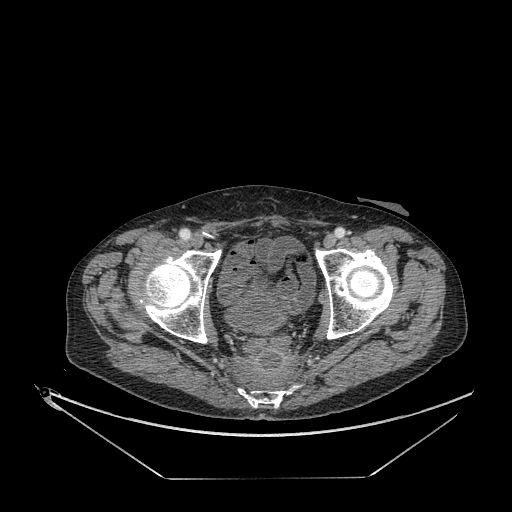

CT slice. 512x512 px. Pelvis. 2 urinary bladder regions are bounded by [224, 277, 291, 332], [259, 241, 281, 269].